FLAIR MR image.
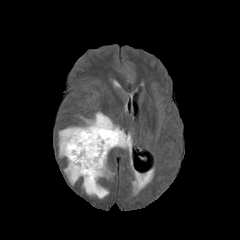
T1-weighted MR.
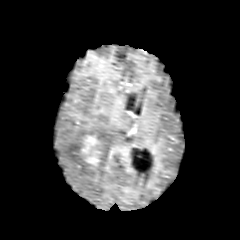
Post-contrast T1-weighted MRI.
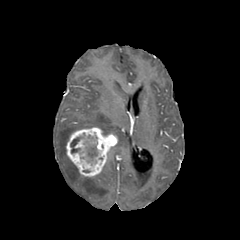
T2-weighted MRI.
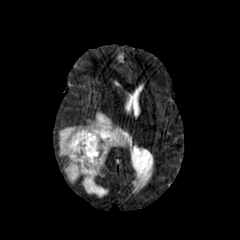
edema: {"x1": 82, "y1": 165, "x2": 108, "y2": 198}, {"x1": 59, "y1": 127, "x2": 79, "y2": 156}, {"x1": 64, "y1": 160, "x2": 79, "y2": 184}, {"x1": 85, "y1": 112, "x2": 131, "y2": 148} | enhancing tumor: {"x1": 65, "y1": 126, "x2": 118, "y2": 179} | non-enhancing tumor core: {"x1": 88, "y1": 146, "x2": 96, "y2": 156}